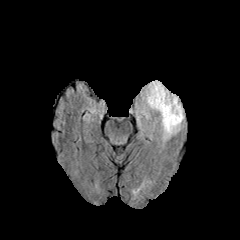
FLAIR MR.
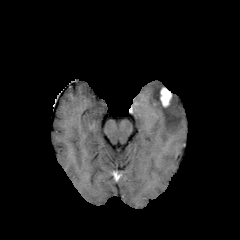
T1-weighted MR.
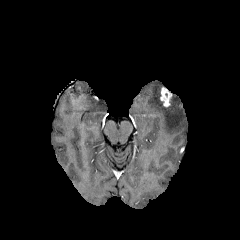
Same slice, post-contrast T1-weighted MR.
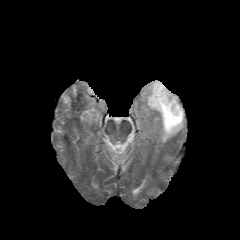
Same slice, T2-weighted MRI.
enhancing tumor: (159, 86, 172, 106) | edema: (140, 80, 184, 141)